240x240 px. Slice 91/155. Brain.
FLAIR MR image.
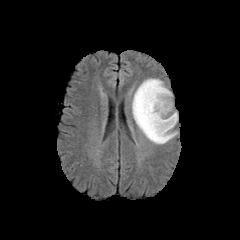
T1-weighted magnetic resonance.
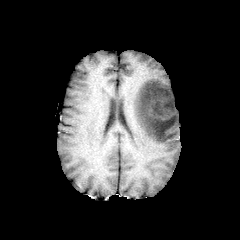
Post-contrast T1-weighted MR.
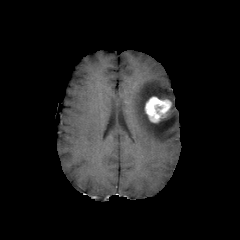
T2-weighted magnetic resonance.
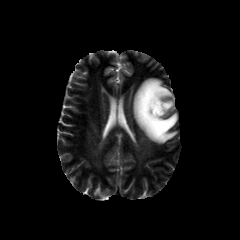
The enhancing tumor appears at left=144, top=96, right=173, bottom=123. The edema is at left=132, top=78, right=178, bottom=144.